Image size 240x240
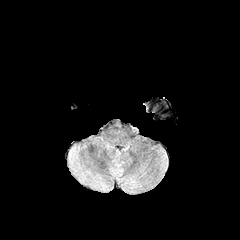
FLAIR MR image.
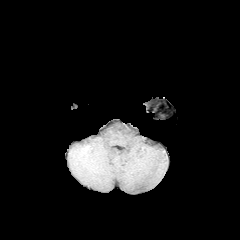
Same slice, T1-weighted MRI.
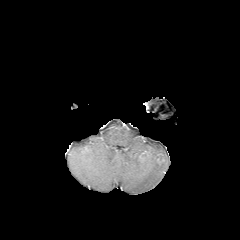
Same slice, post-contrast T1-weighted magnetic resonance.
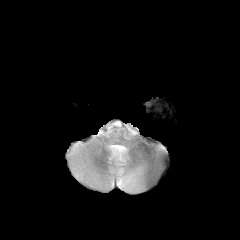
T2-weighted MR image.
<segmentation>
  <edema>{"x1": 109, "y1": 147, "x2": 121, "y2": 158}, {"x1": 121, "y1": 171, "x2": 139, "y2": 188}</edema>
</segmentation>